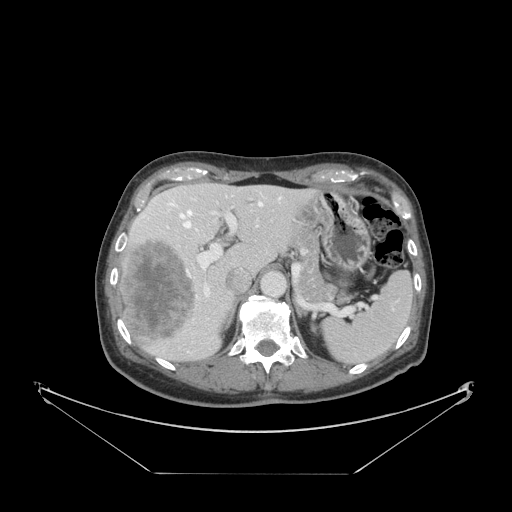 Abdomen | 512x512 | CT slice
Spleen at left=324, top=272, right=414, bottom=365.